CT image; Image size 512x512; Image width 375 mm; Liver; Slice index 55 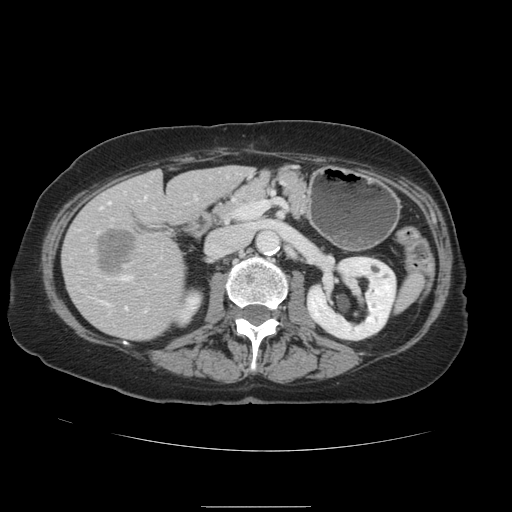

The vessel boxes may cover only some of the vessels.
Liver tumor: left=98, top=229, right=135, bottom=272.
Hepatic vessel: left=193, top=197, right=195, bottom=199; left=120, top=276, right=128, bottom=280; left=144, top=196, right=146, bottom=198; left=99, top=207, right=101, bottom=209; left=108, top=202, right=109, bottom=203.